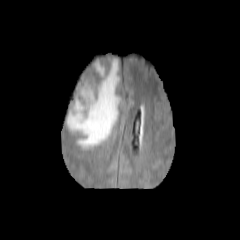
FLAIR magnetic resonance.
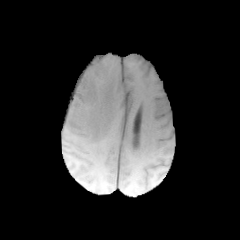
T1-weighted MR.
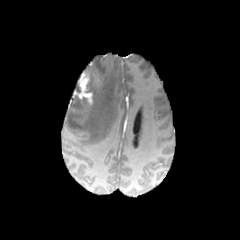
Post-contrast T1-weighted MRI.
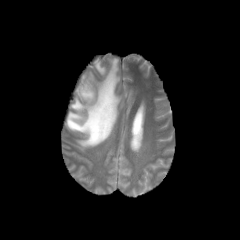
T2-weighted MRI.
non-enhancing_tumor_core:
  - 76:65:102:109
enhancing_tumor:
  - 77:71:93:103
edema:
  - 66:58:121:148